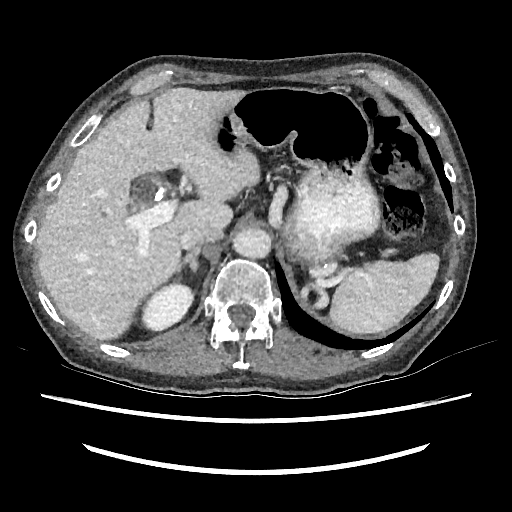

CT scan slice

Annotated regions:
* kidney: bbox(143, 285, 192, 330)
* liver: bbox(36, 89, 258, 338)